CT. Liver. Field of view 432x432 mm.
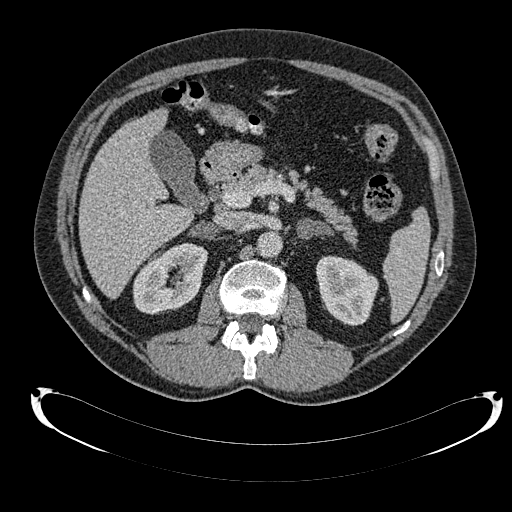
{"liver": ["79:109:193:297"], "kidney": ["316:256:377:324", "133:243:206:313"]}